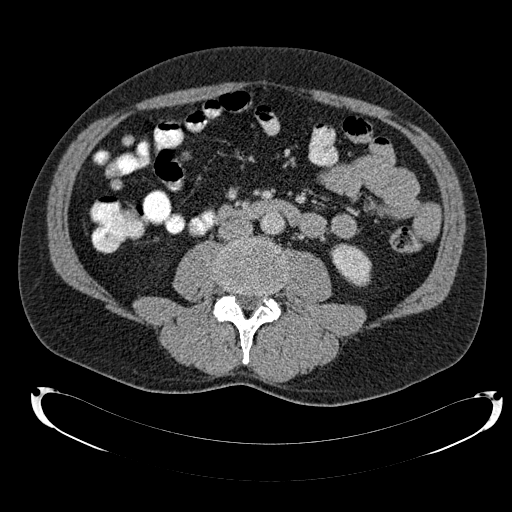

Abdomen, 512x512, Computed tomography

Kidney: 332,245,370,284.